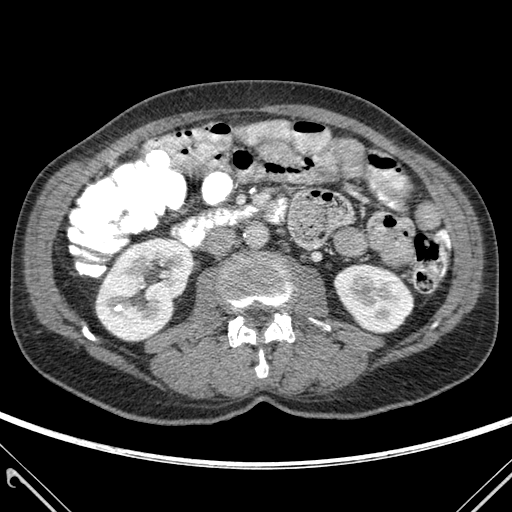
CT; Abdomen

Segmented structures:
* kidney: region(335, 265, 412, 331); region(96, 239, 187, 340)
* bone: region(83, 327, 94, 340); region(223, 261, 291, 310); region(255, 350, 267, 377); region(228, 316, 255, 346); region(265, 313, 294, 342)